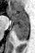 MRI slice

The posterior hippocampus is located at <bbox>14, 24, 28, 40</bbox>. The anterior hippocampus lies within <bbox>8, 8, 28, 23</bbox>.